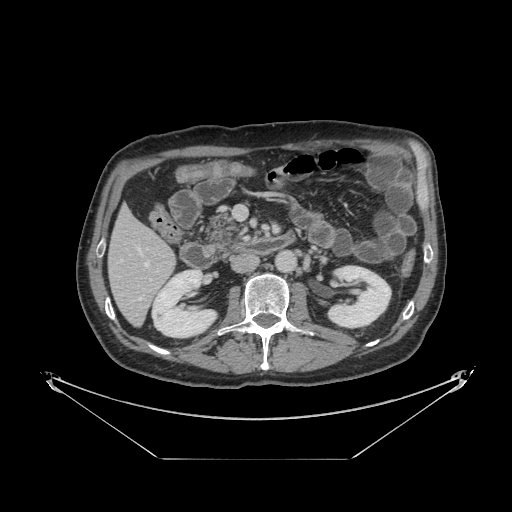
Computed tomography
<segmentation>
  <pancreas>l=202, t=212, r=239, b=254</pancreas>
</segmentation>